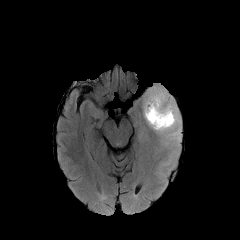
FLAIR magnetic resonance.
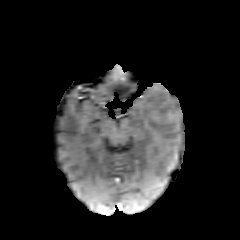
T1-weighted MR image of the same slice.
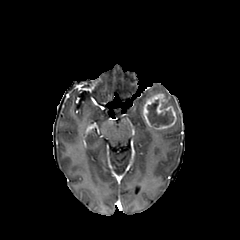
Post-contrast T1-weighted MRI.
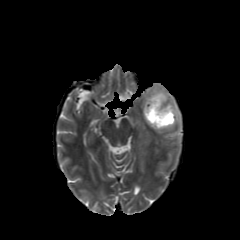
T2-weighted MRI of the same slice.
240x240
non-enhancing tumor core: 148 100 173 127 | edema: 141 84 182 168 | enhancing tumor: 143 93 176 129